Slice index 549; Liver; CT scan slice
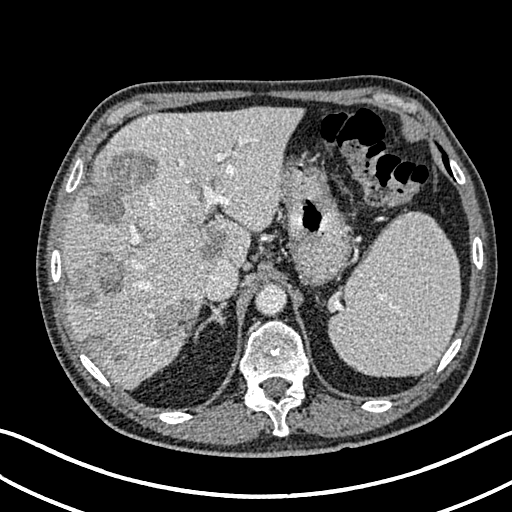 <segmentation>
  <liver_lesion>left=199, top=225, right=227, bottom=261; left=151, top=302, right=191, bottom=338; left=87, top=152, right=159, bottom=224; left=68, top=249, right=128, bottom=305; left=83, top=334, right=110, bottom=351</liver_lesion>
  <liver>left=64, top=107, right=301, bottom=386</liver>
</segmentation>